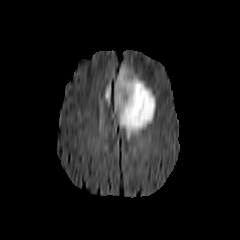
FLAIR magnetic resonance.
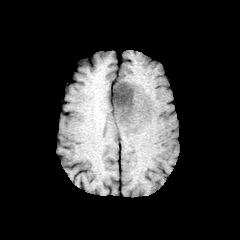
Same slice, T1-weighted magnetic resonance.
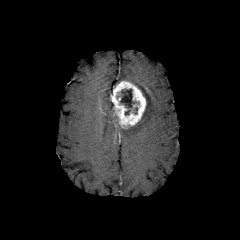
Post-contrast T1-weighted MR of the same slice.
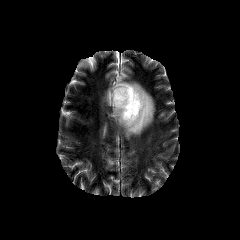
Same slice, T2-weighted magnetic resonance.
Head
Annotated regions:
- enhancing tumor: (left=109, top=81, right=145, bottom=127)
- non-enhancing tumor core: (left=120, top=89, right=139, bottom=115)
- edema: (left=104, top=84, right=110, bottom=103), (left=116, top=65, right=155, bottom=139)